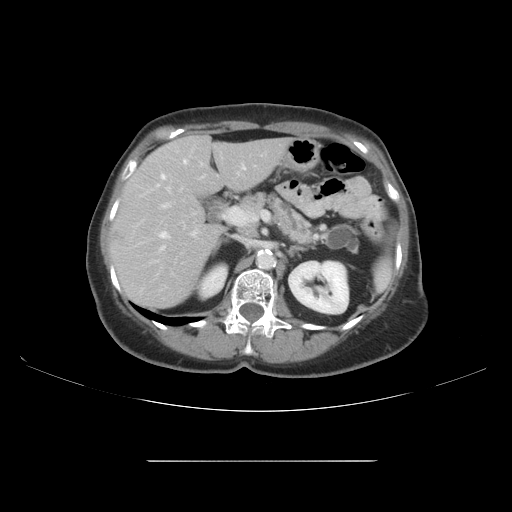
CT scan slice. Pancreatic tumor = [328,228,357,250].
Pancreas = [237,192,359,253].